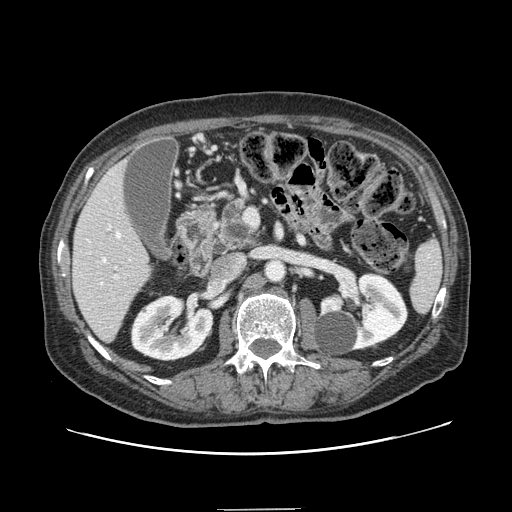
CT slice.
Pancreas: bounding box 215 194 253 252.